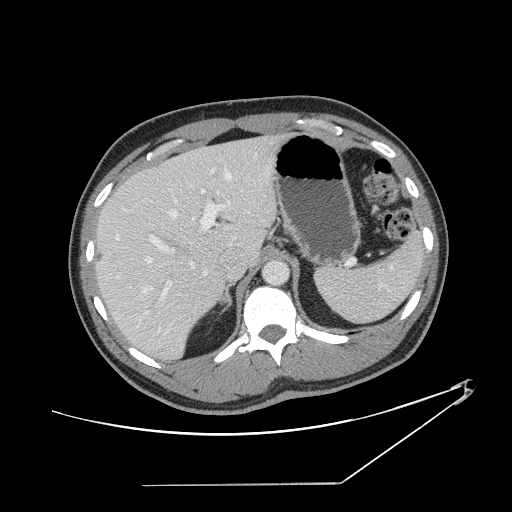
CT, Image size 512x512
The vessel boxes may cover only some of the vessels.
<segmentation partial="true">
  <hepatic_vessel shown="15" total="23">rect(146, 257, 151, 261); rect(116, 273, 120, 277); rect(200, 201, 229, 229); rect(190, 263, 194, 267); rect(225, 172, 231, 179); rect(174, 200, 176, 202); rect(201, 189, 204, 192); rect(162, 281, 171, 295); rect(115, 234, 119, 239); rect(169, 210, 176, 218); rect(142, 286, 152, 293); rect(171, 248, 174, 250); rect(149, 234, 167, 250); rect(211, 169, 214, 171); rect(167, 329, 170, 331)</hepatic_vessel>
</segmentation>